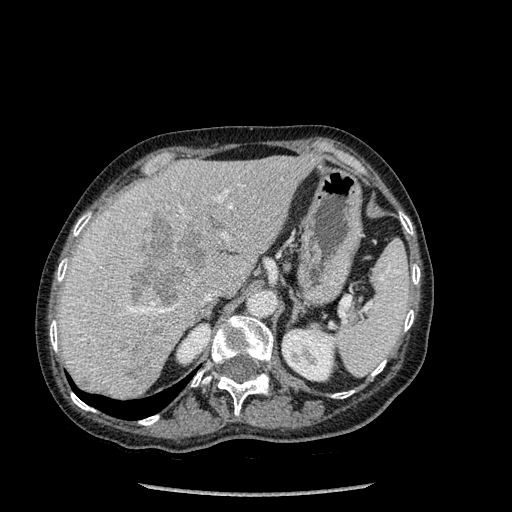

Computed tomography
{
  "hepatic_lesion": [
    "125:360:155:389",
    "210:222:221:230",
    "132:346:141:353",
    "144:328:164:334",
    "130:219:206:304"
  ],
  "bone": [
    "71:392:95:412",
    "138:415:159:425",
    "403:310:413:331",
    "57:258:68:281",
    "191:316:273:386",
    "399:212:413:234",
    "212:372:268:415",
    "411:264:420:284",
    "73:212:91:236",
    "50:320:58:351",
    "371:360:386:376",
    "331:390:354:398"
  ],
  "liver": [
    "59:154:322:399"
  ],
  "kidney": [
    "177:324:210:362",
    "282:329:341:380"
  ],
  "lung": [
    "73:376:189:419"
  ]
}